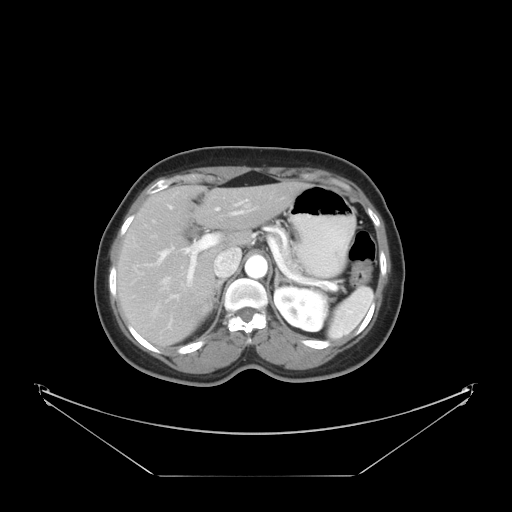
Image size 512x512. Computed tomography.

Colon tumor — region(355, 262, 369, 279).